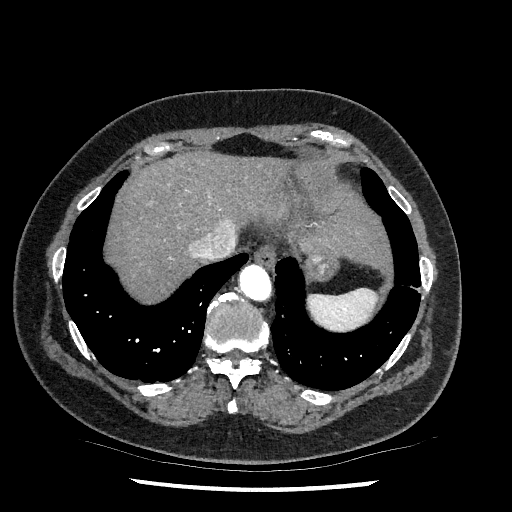

CT slice
liver:
  - 298, 161, 391, 271
  - 110, 152, 288, 299